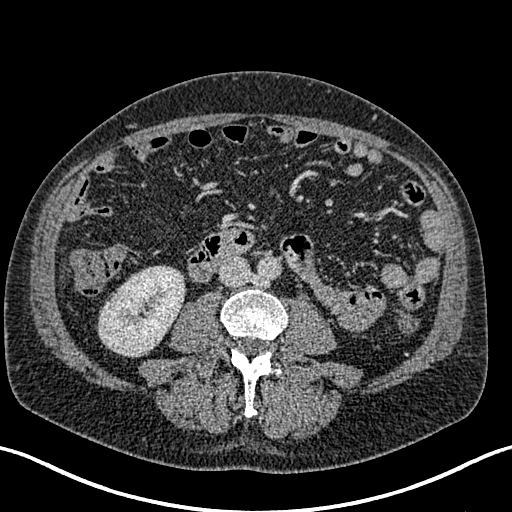

Abdomen. 512x512. CT image.

{
  "kidney": [
    "bbox=[99, 266, 184, 356]"
  ]
}